Computed tomography | Brain | 512x512 px
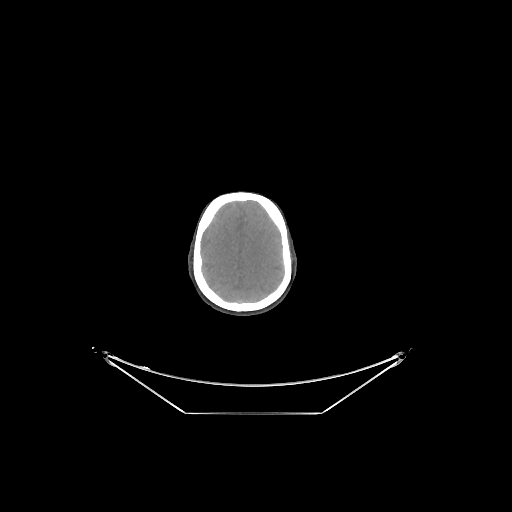
The brain lies within l=200, t=200, r=284, b=302.